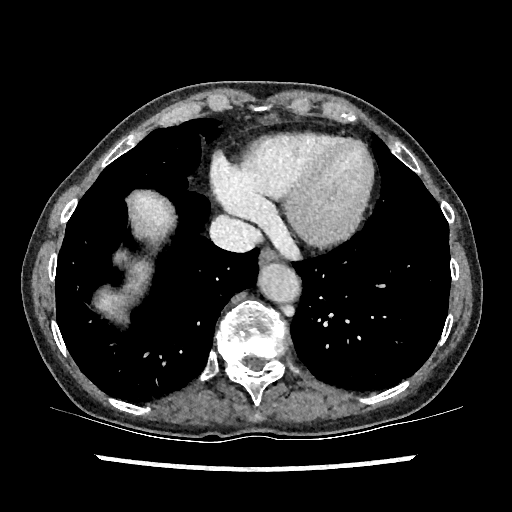

CT slice
Segmented structures:
* liver: [130,190,171,239], [131,264,145,290], [98,293,122,312]